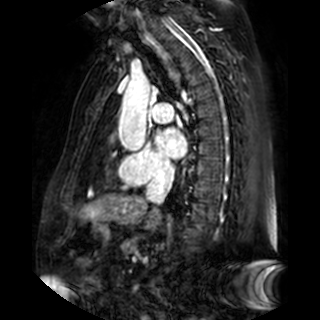

MRI slice, 320x320, Cardiac

{
  "left_atrium": [
    "left=154, top=128, right=186, bottom=159"
  ]
}